MRI slice

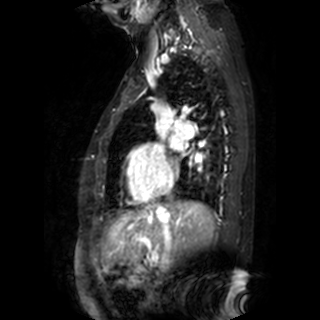

The left atrium is located at <box>169,139,182,149</box>.